Head.
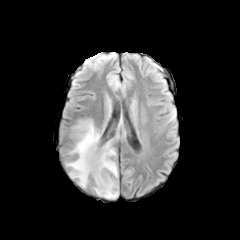
FLAIR MR image.
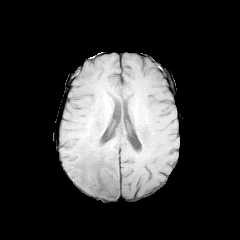
Same slice, T1-weighted magnetic resonance.
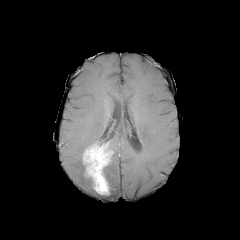
Same slice, post-contrast T1-weighted MR.
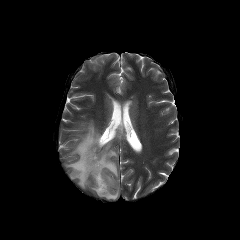
T2-weighted MR of the same slice.
The non-enhancing tumor core lies within [x1=87, y1=142, x2=110, y2=151]. The enhancing tumor is located at [x1=82, y1=146, x2=111, y2=194]. 3 edema regions are bounded by [x1=66, y1=120, x2=101, y2=187], [x1=115, y1=115, x2=122, y2=138], [x1=98, y1=139, x2=118, y2=198].